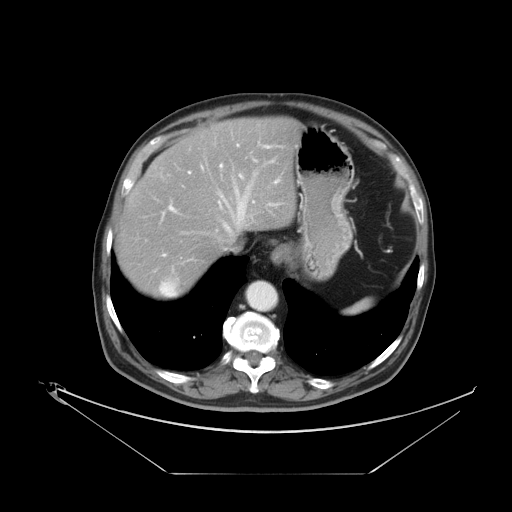

CT scan slice. Abdomen. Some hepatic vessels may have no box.
{"partial": true, "hepatic_vessel": {"n_total": 17, "boxes": ["bbox(217, 180, 252, 226)", "bbox(240, 174, 242, 177)", "bbox(264, 145, 272, 147)", "bbox(274, 179, 279, 183)", "bbox(224, 223, 231, 232)", "bbox(163, 254, 165, 255)", "bbox(267, 160, 273, 162)", "bbox(220, 164, 222, 168)", "bbox(201, 165, 203, 169)", "bbox(168, 201, 175, 211)", "bbox(188, 171, 190, 173)", "bbox(160, 279, 175, 293)", "bbox(268, 203, 277, 205)", "bbox(254, 159, 257, 161)", "bbox(252, 201, 254, 202)"]}}